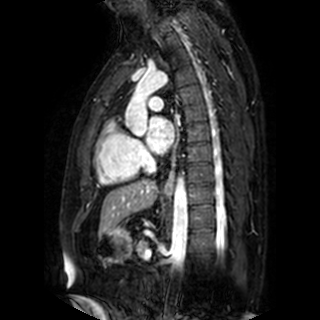

MR.
{"left_atrium": [{"x1": 146, "y1": 117, "x2": 173, "y2": 152}]}